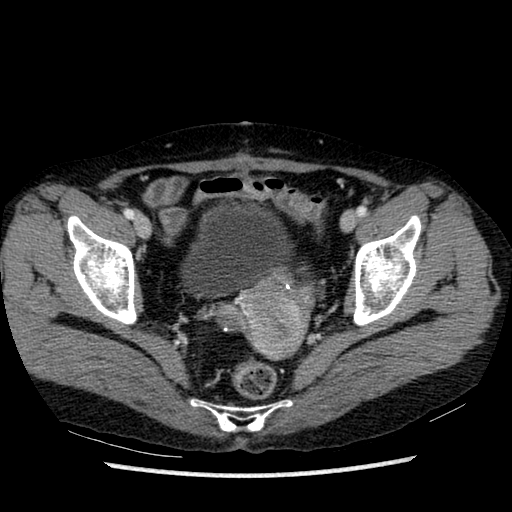

CT slice; Lower abdomen
urinary bladder: 179, 196, 302, 298